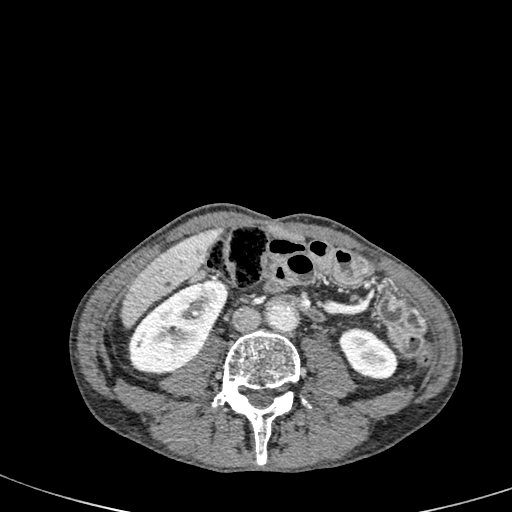

CT image
{
  "kidney": [
    "340:329:396:378",
    "130:280:227:372"
  ],
  "liver": [
    "122:227:222:327"
  ]
}